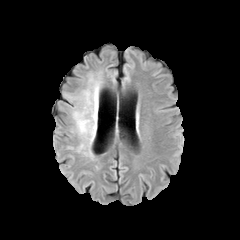
FLAIR MRI.
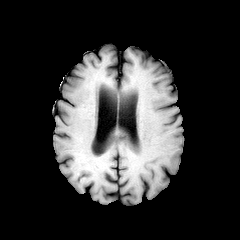
T1-weighted MR image.
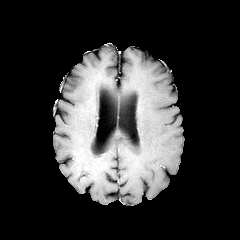
Post-contrast T1-weighted magnetic resonance.
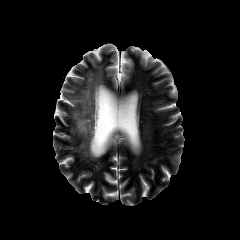
T2-weighted MRI.
Brain.
edema:
  - (x1=69, y1=74, x2=102, y2=158)